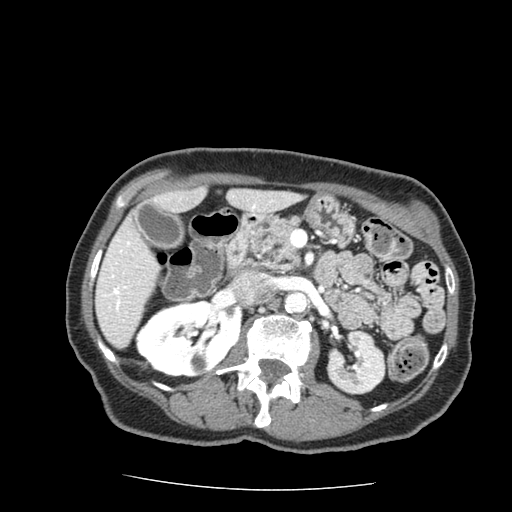 CT scan slice. The pancreas lies within (left=245, top=215, right=301, bottom=272).